Slice 77/155
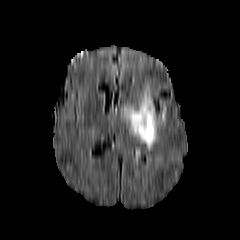
FLAIR magnetic resonance.
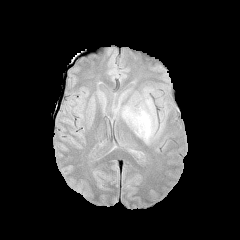
T1-weighted MR.
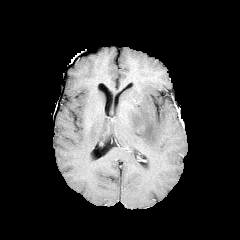
Post-contrast T1-weighted MR.
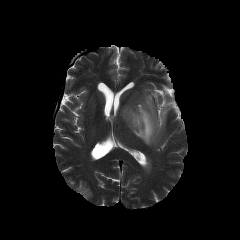
T2-weighted MRI.
edema: [125,94,166,146]